Head | 240x240
FLAIR magnetic resonance.
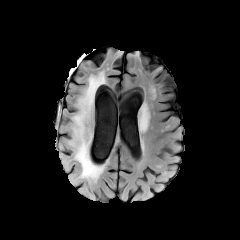
T1-weighted MR image.
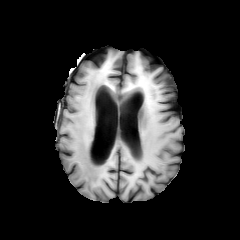
Post-contrast T1-weighted magnetic resonance.
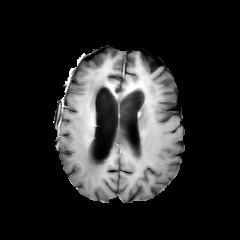
T2-weighted MR.
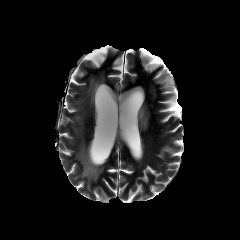
2 edema regions appear at {"x1": 74, "y1": 141, "x2": 104, "y2": 183}, {"x1": 73, "y1": 75, "x2": 104, "y2": 136}.